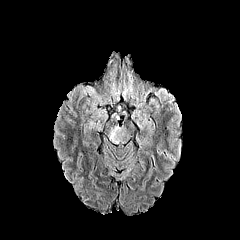
FLAIR MR.
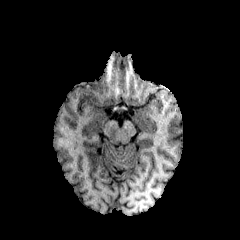
T1-weighted MR image.
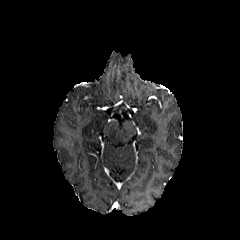
Post-contrast T1-weighted magnetic resonance.
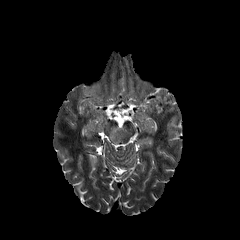
T2-weighted magnetic resonance.
Annotated regions:
• edema: x1=83, y1=87, x2=95, y2=94